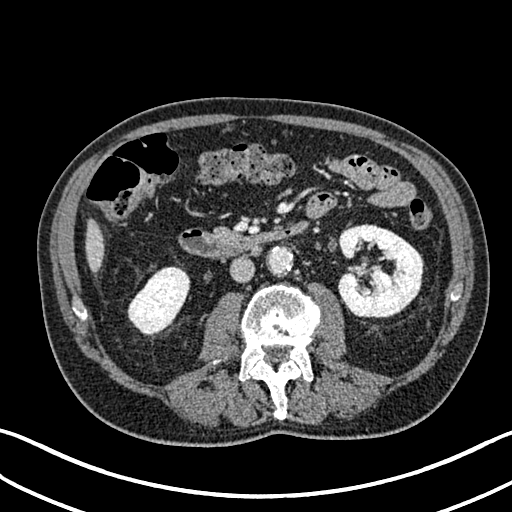
CT slice
2 kidney regions are located at [128,267,189,333], [339,225,422,316]. The liver lies within [87,219,103,271].